Abdomen, 512x512, Computed tomography 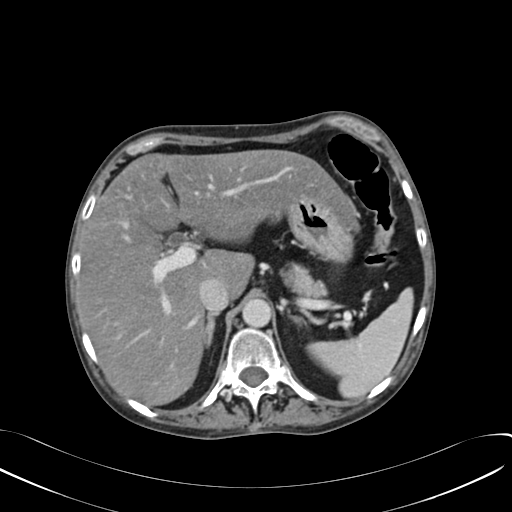 Segmented structures:
• liver: box=[80, 149, 357, 404]